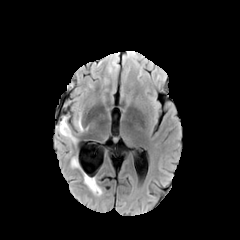
FLAIR MR image.
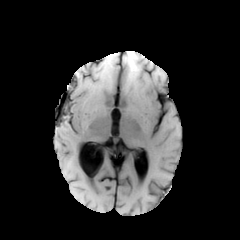
T1-weighted MR.
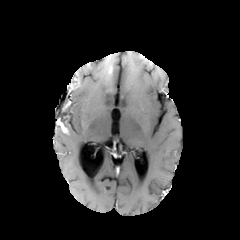
Post-contrast T1-weighted MR of the same slice.
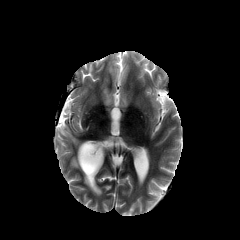
T2-weighted MR image.
{
  "edema": [
    "x1=83, y1=174, x2=101, y2=194",
    "x1=71, y1=158, x2=78, y2=167",
    "x1=74, y1=112, x2=83, y2=131",
    "x1=56, y1=116, x2=76, y2=143"
  ]
}